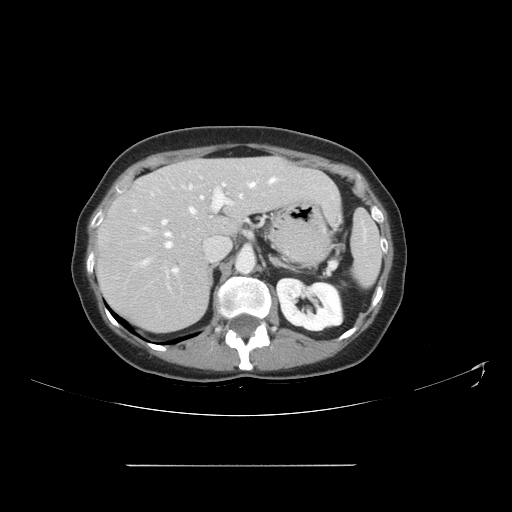 CT image; Liver
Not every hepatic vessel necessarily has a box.
Hepatic vessel: bounding box (left=161, top=219, right=166, bottom=224), (left=248, top=182, right=254, bottom=187), (left=165, top=232, right=170, bottom=236), (left=189, top=207, right=195, bottom=213), (left=188, top=185, right=191, bottom=188), (left=142, top=227, right=149, bottom=231), (left=165, top=242, right=171, bottom=247), (left=222, top=183, right=225, bottom=185), (left=269, top=177, right=275, bottom=183), (left=200, top=196, right=203, bottom=199), (left=212, top=187, right=232, bottom=210), (left=172, top=267, right=178, bottom=273), (left=140, top=259, right=149, bottom=266), (left=239, top=194, right=242, bottom=197), (left=166, top=271, right=167, bottom=274).
Liver tumor: bounding box (left=248, top=168, right=264, bottom=174), (left=237, top=170, right=247, bottom=178), (left=105, top=240, right=114, bottom=248).